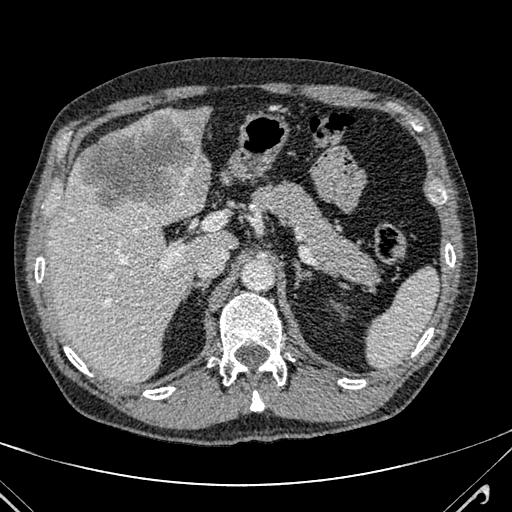

Computed tomography. Abdomen. 512x512 px. The focal liver lesion is bounded by 79:113:209:210. 3 liver regions appear at 47:157:236:383, 220:170:231:184, 110:105:210:149.